Slice index 30; CT

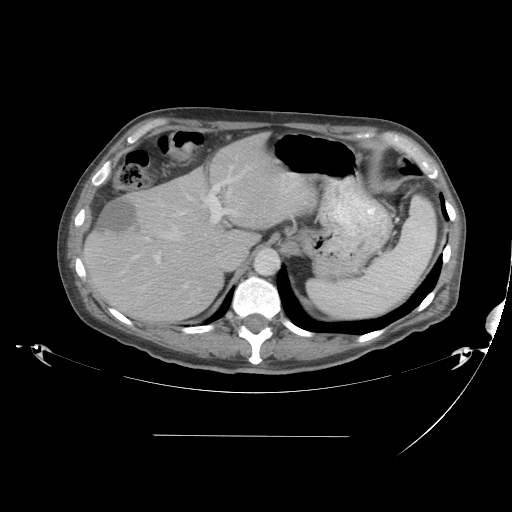 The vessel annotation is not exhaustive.
Liver tumor — bbox(94, 199, 137, 233).
Hepatic vessel — bbox(183, 283, 187, 288); bbox(282, 174, 296, 193); bbox(226, 188, 231, 197); bbox(172, 205, 188, 217); bbox(160, 223, 185, 240); bbox(202, 166, 250, 224); bbox(131, 254, 140, 259); bbox(153, 250, 160, 264); bbox(144, 236, 149, 240).